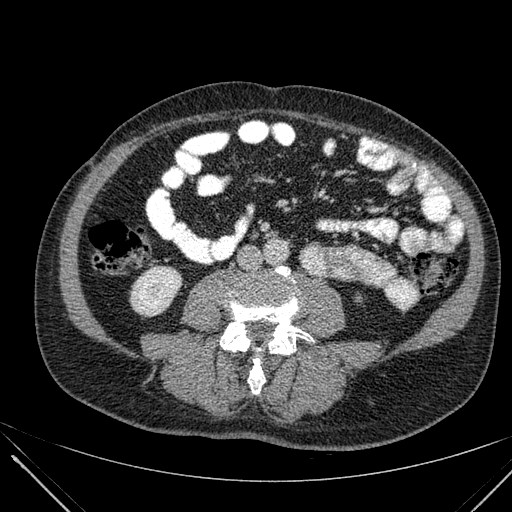 CT

The kidney is bounded by (131, 267, 180, 315).